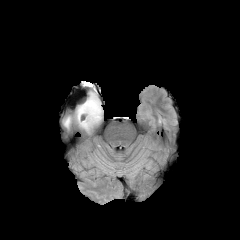
FLAIR MR image.
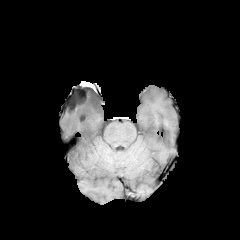
T1-weighted magnetic resonance.
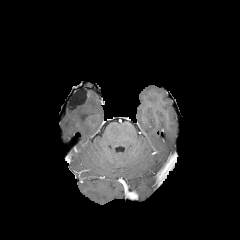
Post-contrast T1-weighted MR.
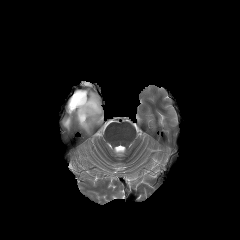
T2-weighted MR image.
Edema — region(63, 91, 103, 131).